Brain.
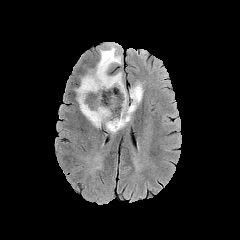
FLAIR MR image.
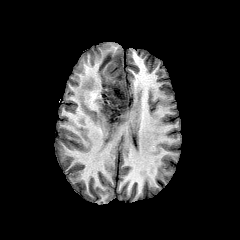
T1-weighted magnetic resonance.
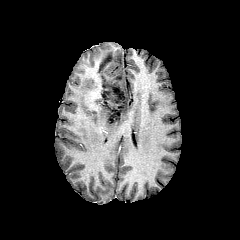
Post-contrast T1-weighted MRI.
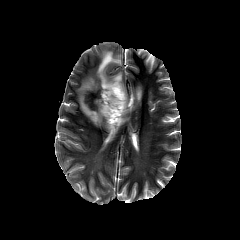
T2-weighted MR image of the same slice.
edema: (x1=76, y1=43, x2=142, y2=136) | non-enhancing tumor core: (x1=100, y1=84, x2=127, y2=123)